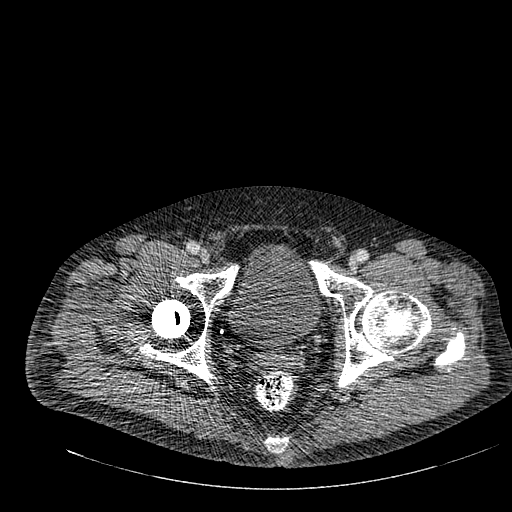
CT scan slice. Pelvis. Image size 512x512. The urinary bladder is located at left=228, top=244, right=321, bottom=350.